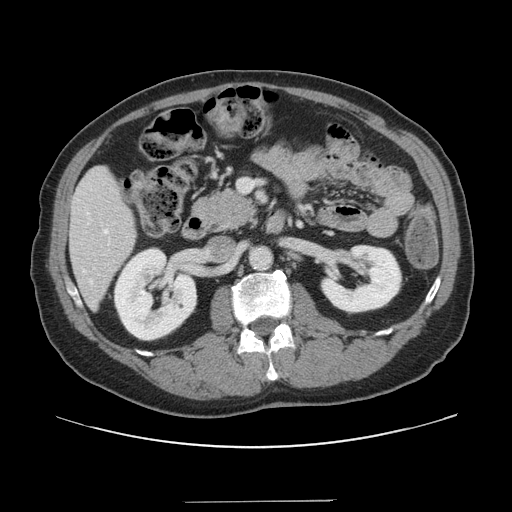
512x512 px, CT scan slice, Liver

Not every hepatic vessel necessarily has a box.
{
  "hepatic_vessel": [
    "104, 230, 107, 233",
    "238, 179, 254, 192"
  ]
}